Slice index 106 | Head
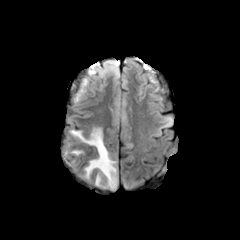
FLAIR magnetic resonance.
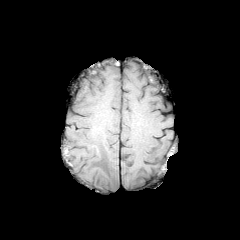
Same slice, T1-weighted MR image.
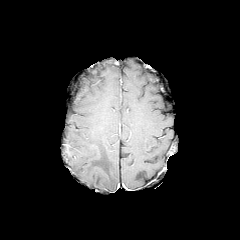
Same slice, post-contrast T1-weighted MR.
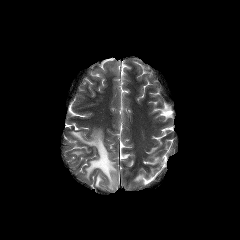
T2-weighted magnetic resonance of the same slice.
Edema = l=70, t=128, r=118, b=190; l=102, t=64, r=119, b=77.